MRI slice; Medial temporal lobe 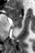 Segmented structures:
* anterior hippocampus: bbox=[5, 6, 22, 20]
* posterior hippocampus: bbox=[13, 21, 22, 28]